Slice 72 of 135, CT scan slice

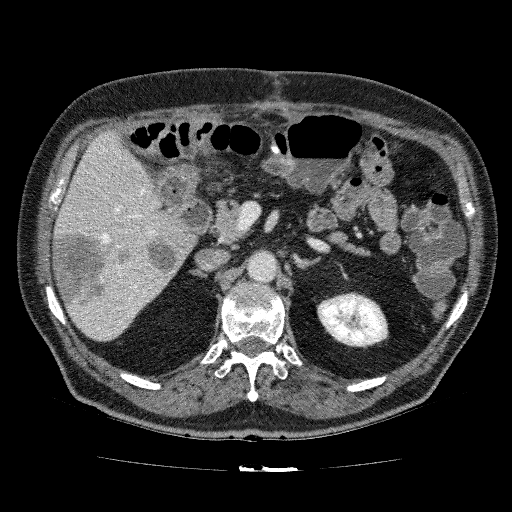

Liver: l=53, t=129, r=196, b=341.
Hepatic lesion: l=143, t=232, r=180, b=276; l=52, t=229, r=133, b=309.
Kidney: l=318, t=293, r=387, b=346.